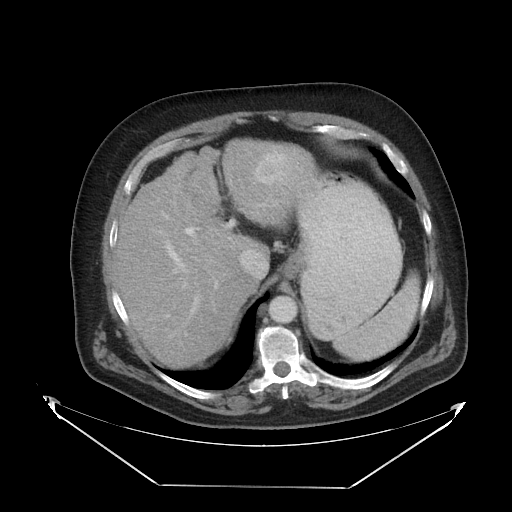

Abdomen. CT slice. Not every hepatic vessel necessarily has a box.
Hepatic vessel = <bbox>168, 246, 181, 265</bbox>, <bbox>229, 222, 232, 226</bbox>, <bbox>240, 249, 266, 277</bbox>, <bbox>182, 281, 186, 287</bbox>, <bbox>187, 228, 196, 243</bbox>, <bbox>196, 295, 199, 299</bbox>.
Liver tumor = <bbox>254, 155, 291, 183</bbox>.